CT image

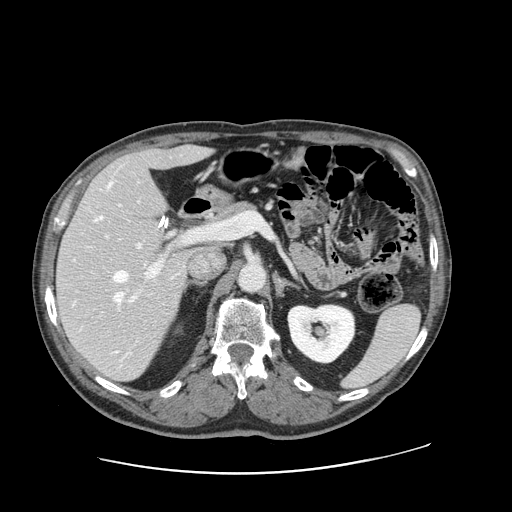
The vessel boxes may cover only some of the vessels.
hepatic vessel: 94,216,101,221; 137,243,140,247; 129,295,135,301; 113,271,127,282; 146,268,150,277; 114,293,122,301; 108,181,112,187